512x512, CT scan slice

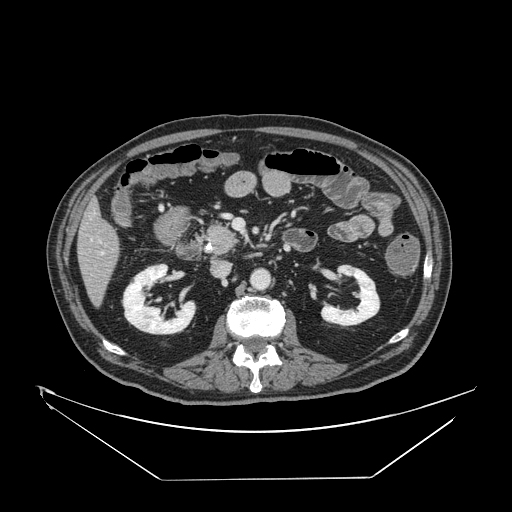

{"pancreas": ["(x1=193, y1=218, x2=242, y2=258)"], "pancreatic_tumor": ["(x1=209, y1=227, x2=236, y2=254)"]}